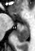

MRI slice. Image size 35x51.

The posterior hippocampus lies within [x1=15, y1=24, x2=29, y2=42].